Slice index 68, Field of view 240 mm wide, 1.00 mm slice spacing
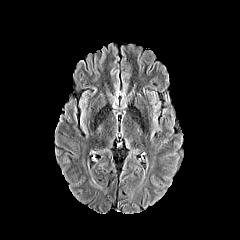
FLAIR MRI.
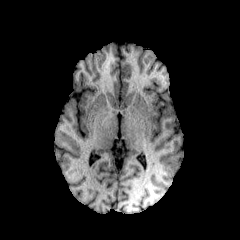
T1-weighted MR image.
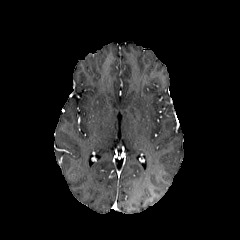
Post-contrast T1-weighted magnetic resonance.
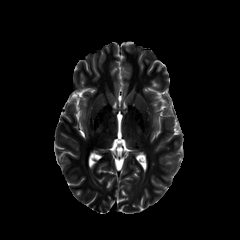
Same slice, T2-weighted magnetic resonance.
{
  "edema": [
    "[152,106,160,130]"
  ]
}